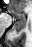
32x47 px. MRI slice. The posterior hippocampus lies within x1=15, y1=20, x2=26, y2=33. The anterior hippocampus is bounded by x1=9, y1=10, x2=25, y2=19.